Slice 77/689. CT image. Field of view 360 mm wide, 0.80 mm slice spacing. Image size 512x512.
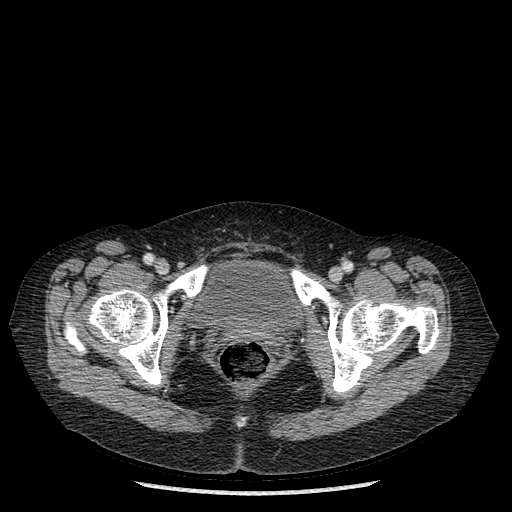

3 bone regions are bounded by x1=85 y1=265 x2=207 y2=387, x1=290 y1=269 x2=440 y2=395, x1=64 y1=317 x2=85 y2=354. The urinary bladder is located at x1=195 y1=260 x2=302 y2=341.